Computed tomography. 512x512. Slice index 28.

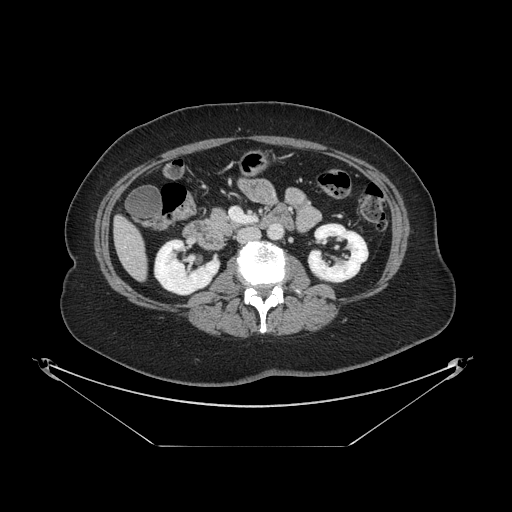

The pancreas lies within left=211, top=208, right=240, bottom=235.